Slice 37 of 52 | CT scan slice
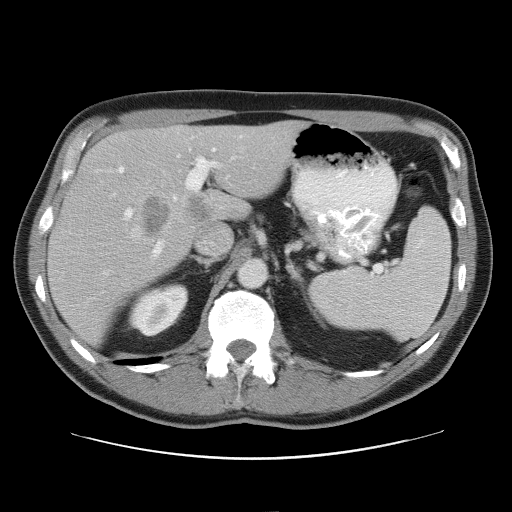

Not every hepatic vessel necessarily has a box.
<segmentation>
  <liver_tumor>left=188, top=198, right=210, bottom=224; left=142, top=199, right=171, bottom=236</liver_tumor>
  <hepatic_vessel>left=212, top=148, right=214, bottom=151; left=226, top=176, right=228, bottom=178; left=152, top=240, right=163, bottom=258; left=206, top=198, right=209, bottom=202; left=231, top=156, right=237, bottom=159; left=238, top=136, right=242, bottom=137; left=110, top=194, right=114, bottom=196; left=166, top=224, right=168, bottom=227; left=123, top=207, right=139, bottom=219; left=131, top=227, right=141, bottom=240; left=118, top=167, right=123, bottom=172; left=171, top=156, right=219, bottom=210</hepatic_vessel>
</segmentation>